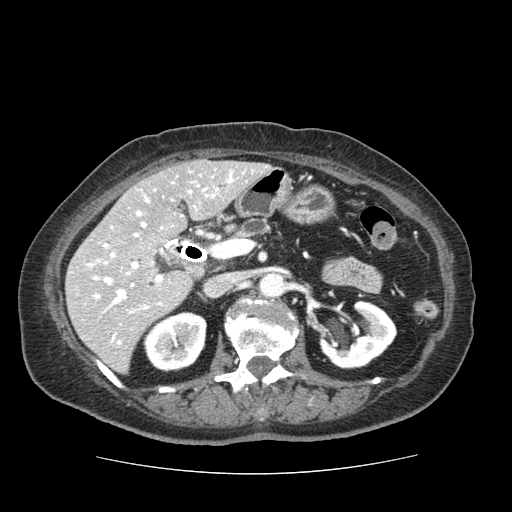
CT image.
Findings:
• pancreas: <box>238,220,269,237</box>